CT image | Image width 500 mm
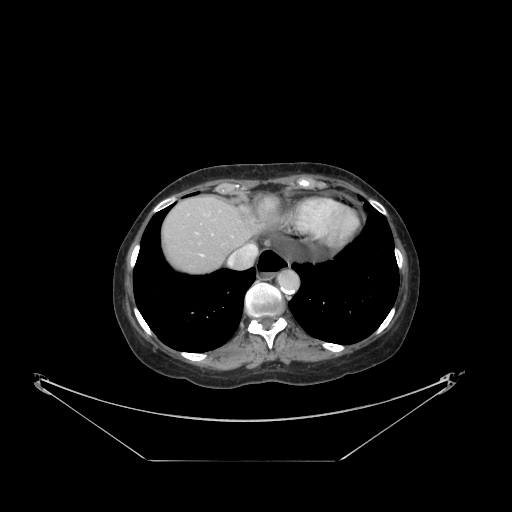

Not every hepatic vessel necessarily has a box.
hepatic vessel: l=228, t=243, r=259, b=266; l=196, t=233, r=198, b=234; l=204, t=211, r=210, b=215; l=200, t=254, r=203, b=256